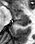
Magnetic resonance
The anterior hippocampus lies within (11, 11, 27, 20). The posterior hippocampus is located at (14, 21, 27, 26).